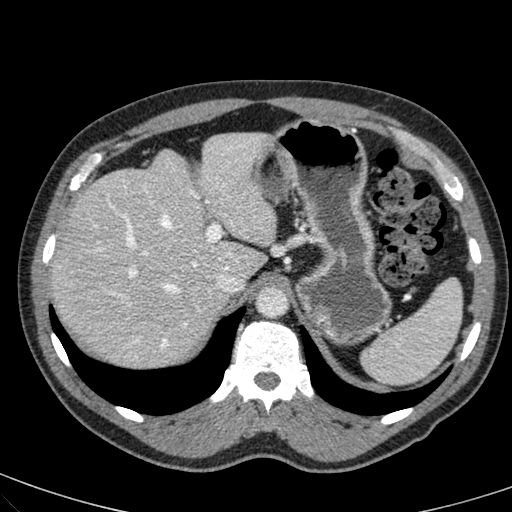

CT slice. The liver lies within (x1=51, y1=133, x2=274, y2=367).